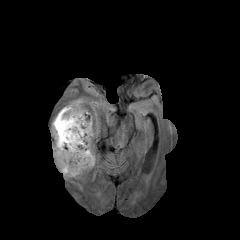
FLAIR MR.
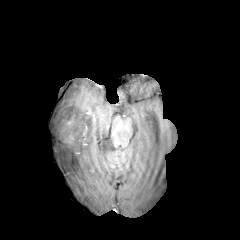
T1-weighted magnetic resonance.
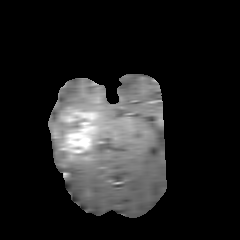
Same slice, post-contrast T1-weighted magnetic resonance.
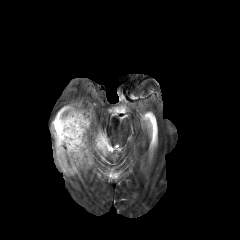
T2-weighted MRI.
Head
Findings:
- enhancing tumor: [52,107,95,160]
- non-enhancing tumor core: [54,139,66,165], [53,112,63,126]
- edema: [50,99,87,135], [52,144,95,178]